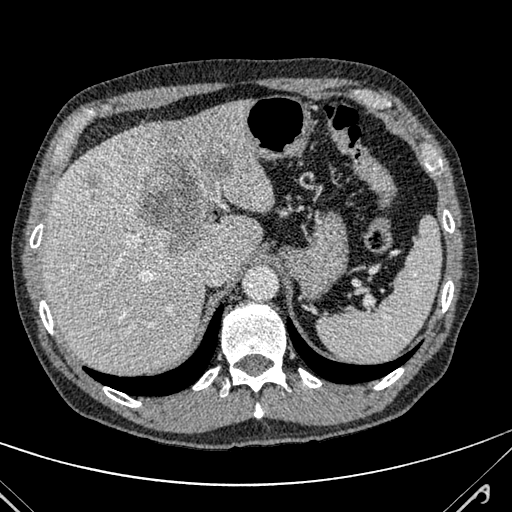 Abdomen. CT image.

The liver is located at left=44, top=99, right=273, bottom=373. 2 hepatic lesion regions are located at left=134, top=145, right=229, bottom=258; left=88, top=178, right=100, bottom=186.